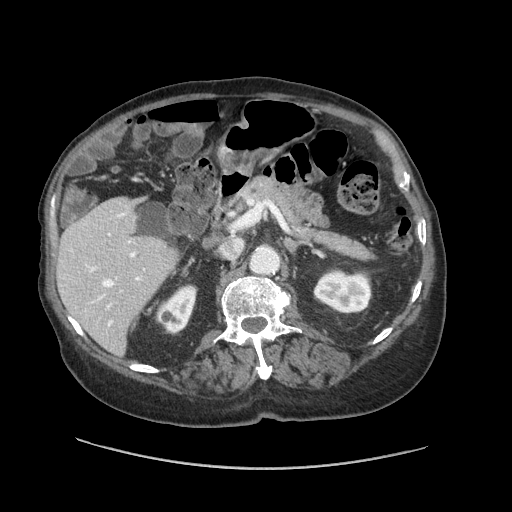

CT scan slice | 512x512 px | Abdomen

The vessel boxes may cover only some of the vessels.
3 hepatic vessel regions are bounded by (x1=233, y1=239, x2=242, y2=252), (x1=221, y1=248, x2=233, y2=258), (x1=102, y1=279, x2=113, y2=286).